Image width 480 mm; Slice 37/46; CT slice

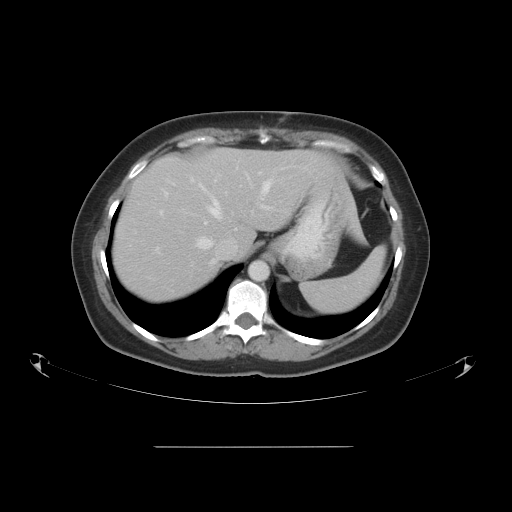
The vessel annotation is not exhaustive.
Segmented structures:
• hepatic vessel (top 15 of 19): (x1=199, y1=183, x2=208, y2=192), (x1=273, y1=168, x2=276, y2=172), (x1=156, y1=247, x2=159, y2=253), (x1=259, y1=171, x2=261, y2=173), (x1=162, y1=188, x2=168, y2=196), (x1=256, y1=203, x2=270, y2=208), (x1=216, y1=239, x2=236, y2=253), (x1=260, y1=178, x2=273, y2=199), (x1=160, y1=209, x2=163, y2=214), (x1=208, y1=195, x2=221, y2=217), (x1=167, y1=179, x2=174, y2=184), (x1=197, y1=237, x2=214, y2=247), (x1=212, y1=259, x2=215, y2=262), (x1=246, y1=172, x2=249, y2=179), (x1=191, y1=178, x2=194, y2=181)